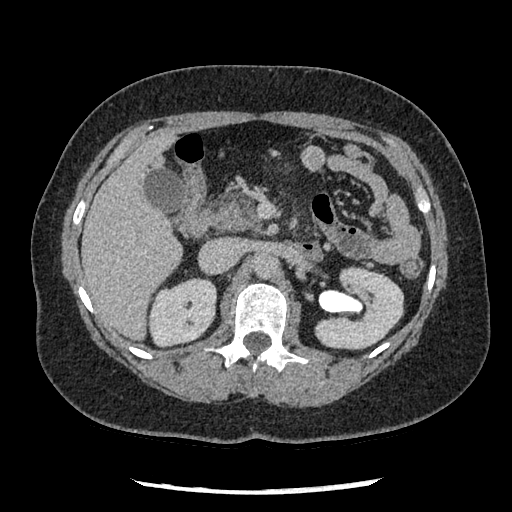

Image size 512x512. CT. Abdomen.
Pancreas at [x1=213, y1=192, x2=260, y2=231].